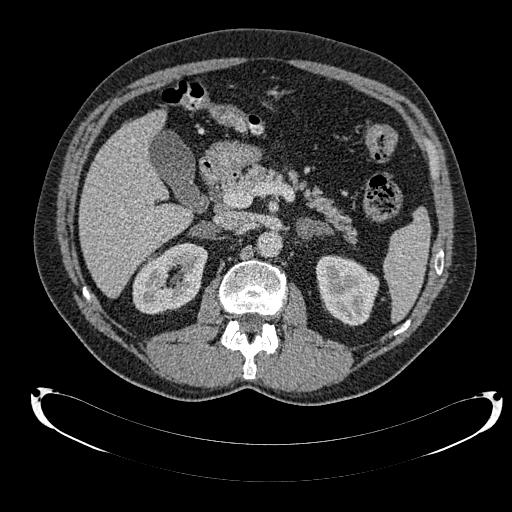
Liver. Image size 512x512. CT image.
kidney: (133, 243, 207, 313), (316, 256, 378, 324) | liver: (79, 110, 192, 297)